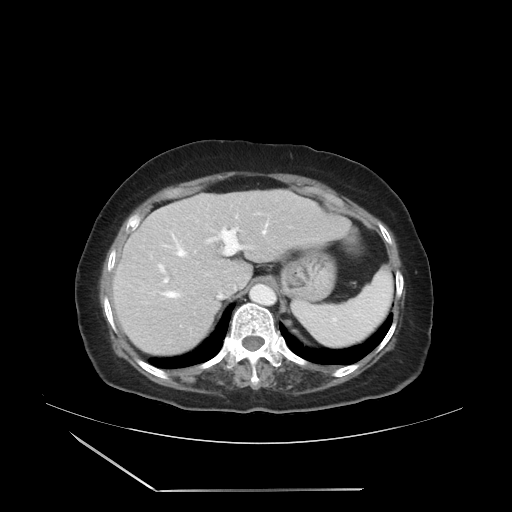
CT slice
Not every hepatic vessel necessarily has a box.
15 hepatic vessel regions are bounded by (158,263,164,272), (171,231,187,257), (160,277,168,285), (256,213,260,213), (235,215,237,217), (206,227,252,254), (161,291,182,298), (262,221,267,234), (150,290,157,294), (142,302,147,302), (151,254,152,258), (163,244,171,247), (219,295,222,297), (233,227,238,233), (207,228,211,229).